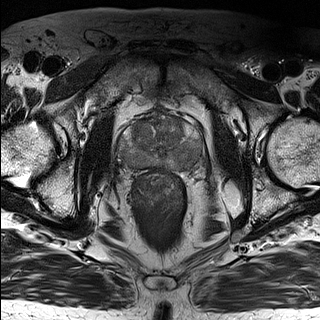
T2-weighted MR.
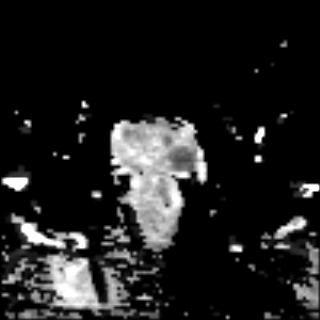
Same slice, ADC MR.
Pelvis.
The prostate transition zone is at rect(131, 122, 185, 153). The prostate peripheral zone appears at rect(124, 125, 198, 167).